Brain; Slice 76/155
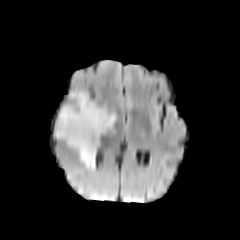
FLAIR MR.
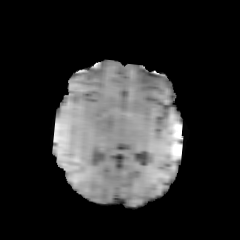
Same slice, T1-weighted MR image.
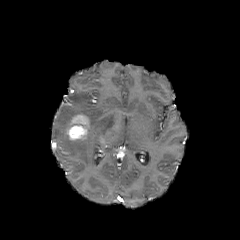
Post-contrast T1-weighted magnetic resonance.
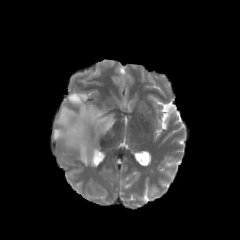
T2-weighted MR.
Annotated regions:
- enhancing tumor: <box>66,114,90,141</box>
- edema: <box>54,92,116,169</box>